Magnetic resonance. Slice 8/28.
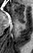

The anterior hippocampus appears at bbox(12, 4, 24, 22).